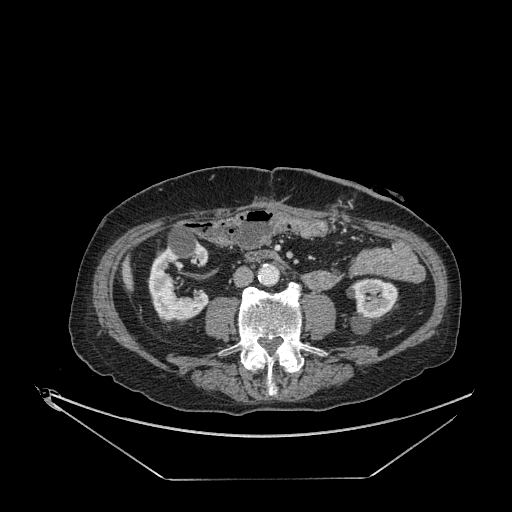 CT slice

liver:
  - 126,258,131,290
kidney:
  - 194,243,207,264
  - 149,248,207,319
  - 352,279,397,318